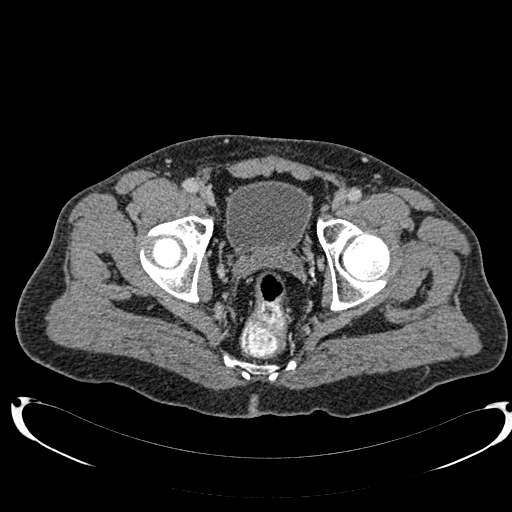 Computed tomography
Segmented structures:
- urinary bladder: [225, 181, 311, 261]